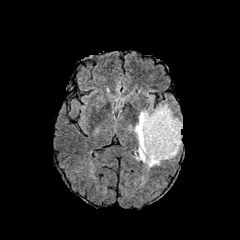
FLAIR MR image.
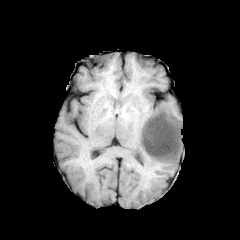
Same slice, T1-weighted MR.
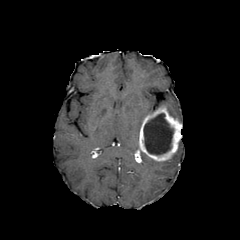
Post-contrast T1-weighted MR image of the same slice.
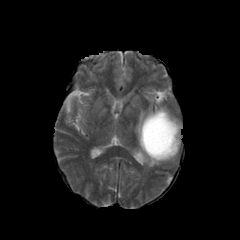
Same slice, T2-weighted MR.
240x240 px; Head
<segmentation>
  <enhancing_tumor>(left=138, top=105, right=182, bottom=162)</enhancing_tumor>
  <non-enhancing_tumor_core>(left=144, top=114, right=172, bottom=154)</non-enhancing_tumor_core>
  <edema>(left=142, top=154, right=163, bottom=169), (left=131, top=107, right=157, bottom=148)</edema>
</segmentation>